Image size 240x240; Slice 121 of 155
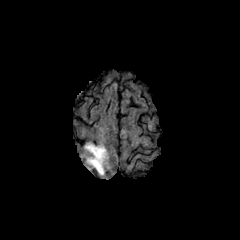
FLAIR MRI.
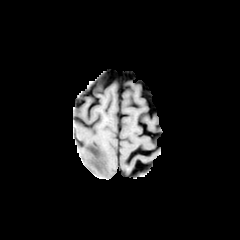
T1-weighted MRI.
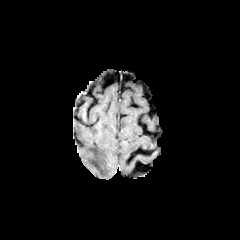
Same slice, post-contrast T1-weighted MR image.
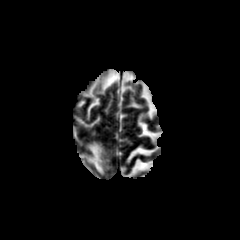
T2-weighted MR.
Edema: bounding box {"x1": 83, "y1": 143, "x2": 111, "y2": 175}.